CT slice
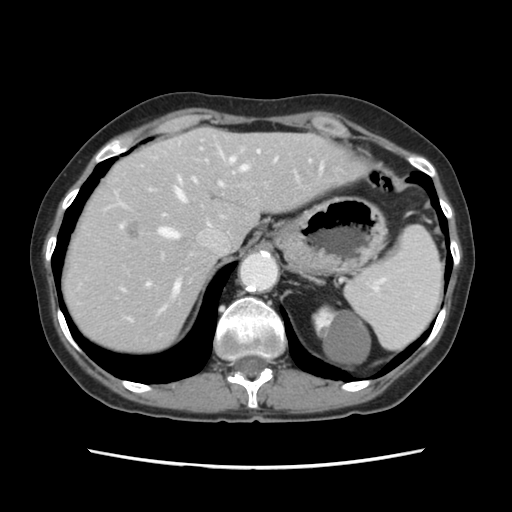

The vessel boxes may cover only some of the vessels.
Annotated regions:
* hepatic vessel: (left=257, top=150, right=259, bottom=152), (left=160, top=228, right=177, bottom=237), (left=229, top=157, right=234, bottom=162), (left=120, top=225, right=122, bottom=227), (left=193, top=178, right=195, bottom=181), (left=241, top=165, right=247, bottom=170), (left=176, top=190, right=184, bottom=199), (left=179, top=179, right=180, bottom=181), (left=146, top=283, right=149, bottom=285), (left=219, top=183, right=222, bottom=185)
* liver tumor: (left=128, top=223, right=139, bottom=237)